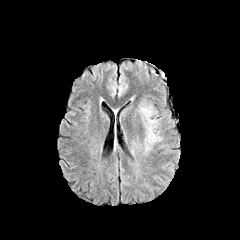
FLAIR MRI.
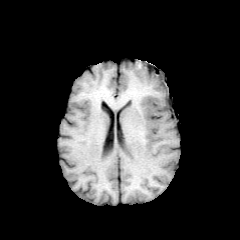
Same slice, T1-weighted MR.
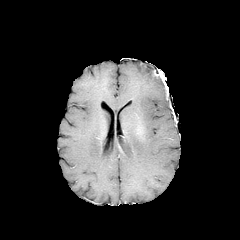
Post-contrast T1-weighted MR.
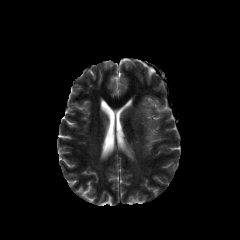
Same slice, T2-weighted MR.
Edema at (x1=139, y1=105, x2=162, y2=151).